Field of view 240 mm wide, 1.00 mm slice spacing
FLAIR magnetic resonance.
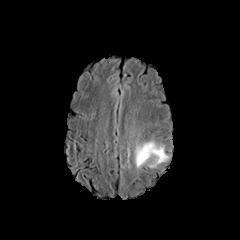
T1-weighted magnetic resonance.
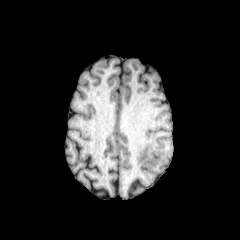
Post-contrast T1-weighted MR image.
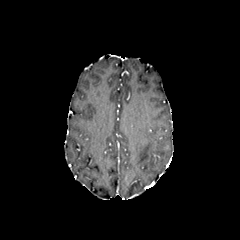
T2-weighted MRI.
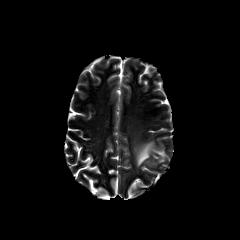
The edema is bounded by rect(135, 141, 166, 166).